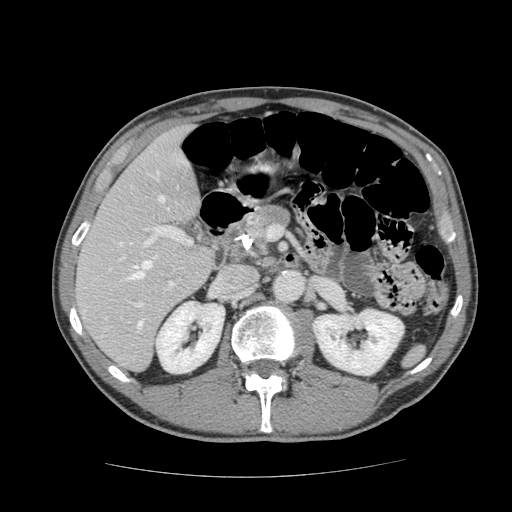
CT

Pancreatic tumor = 254 207 280 230.
Pancreas = 229 203 294 259.